CT slice

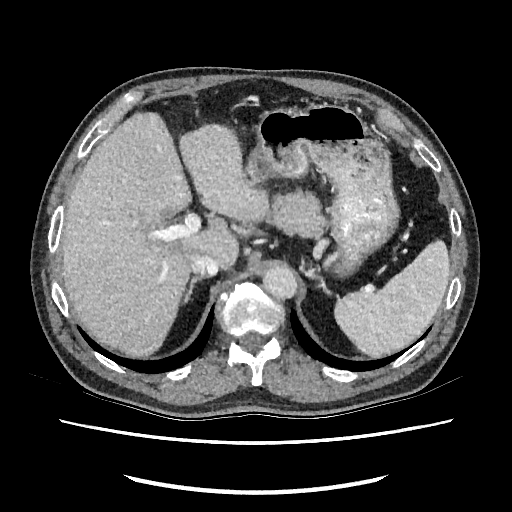 Findings:
• liver: {"x1": 180, "y1": 125, "x2": 267, "y2": 219}, {"x1": 61, "y1": 113, "x2": 237, "y2": 355}
• liver lesion: {"x1": 161, "y1": 208, "x2": 172, "y2": 219}